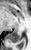
MRI slice

Posterior hippocampus: bounding box <box>18,31,21,31</box>, <box>7,33,20,42</box>.